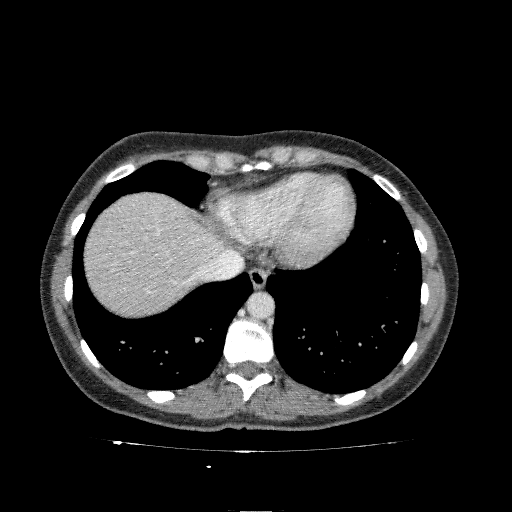

Computed tomography | Liver
liver:
  - l=84, t=192, r=223, b=315